CT slice; Image size 512x512; Slice 61 of 119
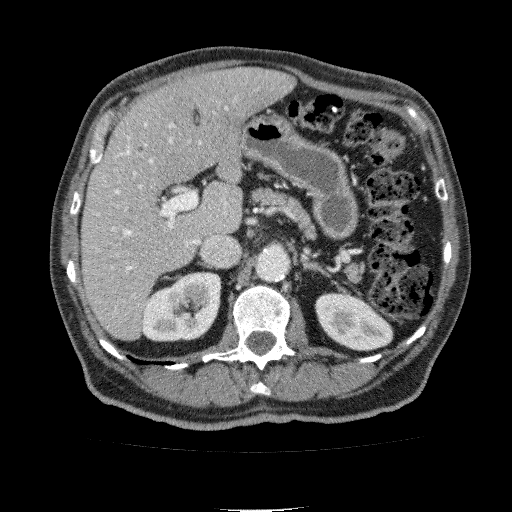
{"liver": ["83 67 295 341"], "kidney": ["143 273 220 340", "316 294 391 349"]}